Field of view 386x386 mm. CT image. Image size 512x512.
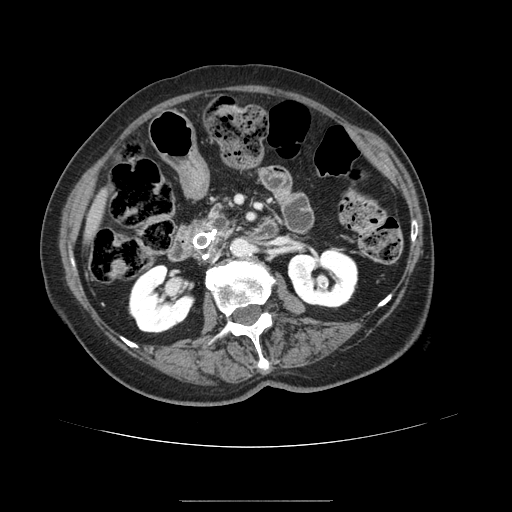

pancreas: bbox=[189, 213, 233, 249]